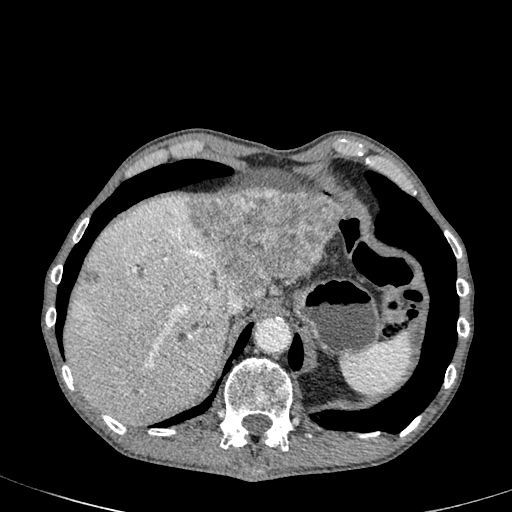 CT scan slice

liver: bbox(274, 277, 300, 281); bbox(64, 196, 237, 424) | focal liver lesion: bbox(83, 269, 97, 283); bbox(188, 189, 343, 307)